Slice 35 of 155; 240x240
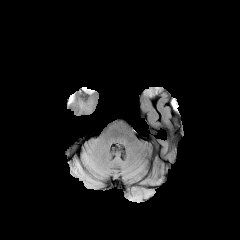
FLAIR MR.
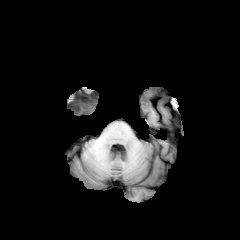
T1-weighted magnetic resonance.
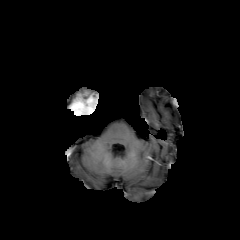
Post-contrast T1-weighted MR image of the same slice.
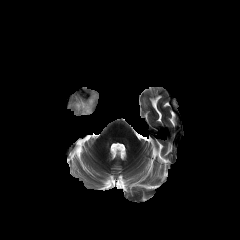
T2-weighted MRI of the same slice.
Findings:
- enhancing tumor: (left=70, top=95, right=95, bottom=113)